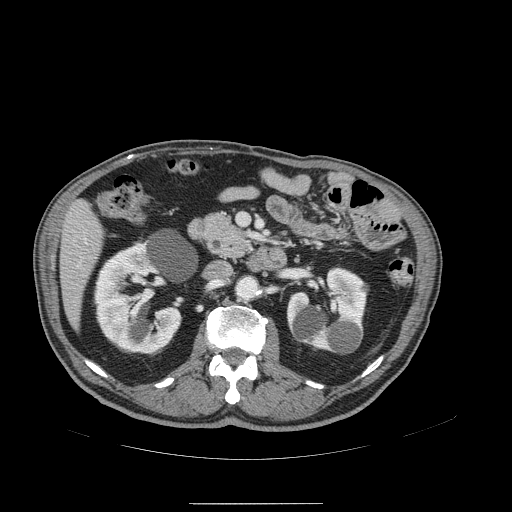
CT scan slice
pancreas: 201, 210, 257, 262